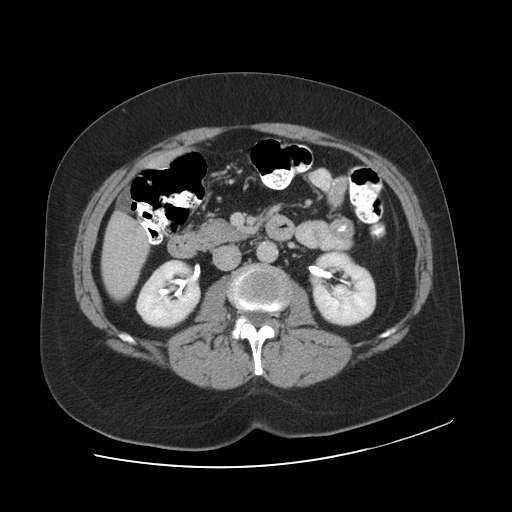

CT image | Liver
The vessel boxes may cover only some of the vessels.
3 hepatic vessel regions are located at bbox(117, 251, 119, 252); bbox(128, 235, 131, 237); bbox(114, 253, 116, 254).